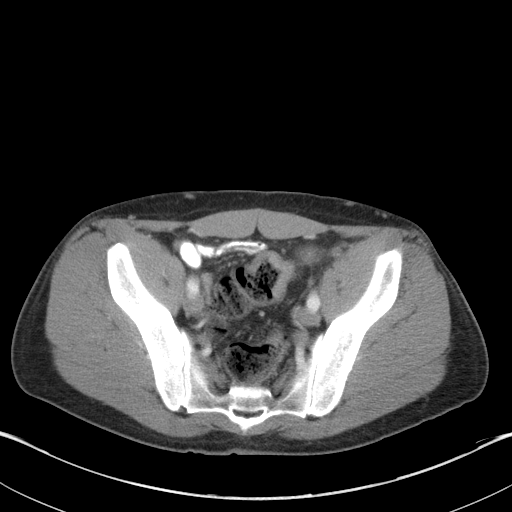

CT slice
The colon tumor appears at left=246, top=250, right=294, bottom=298.